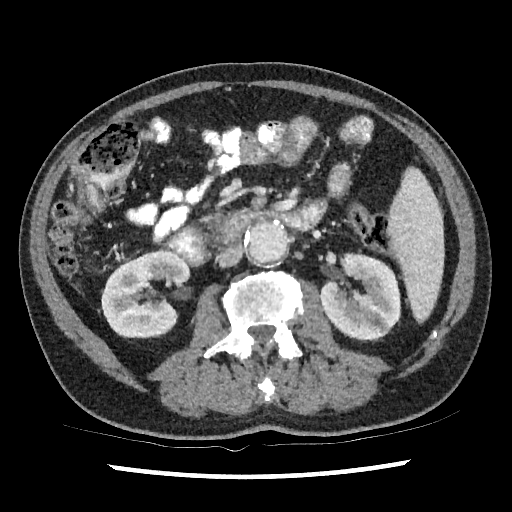
Abdomen, CT scan slice, 512x512 px

kidney: 102, 250, 189, 337; 320, 254, 399, 339